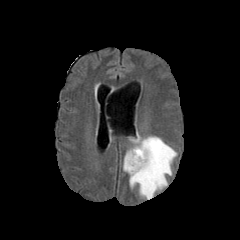
FLAIR MRI.
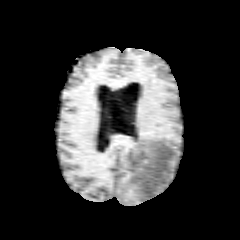
T1-weighted MR image of the same slice.
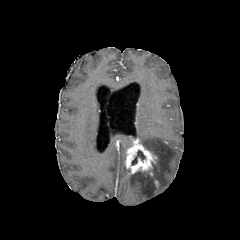
Same slice, post-contrast T1-weighted MRI.
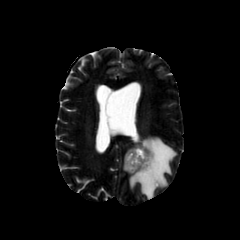
T2-weighted MR.
Brain | Image size 240x240
{"enhancing_tumor": ["x1=125 y1=137 x2=156 y2=174"], "non-enhancing_tumor_core": ["x1=132 y1=150 x2=145 y2=164", "x1=137 y1=163 x2=158 y2=183"], "edema": ["x1=129 y1=134 x2=177 y2=199"]}